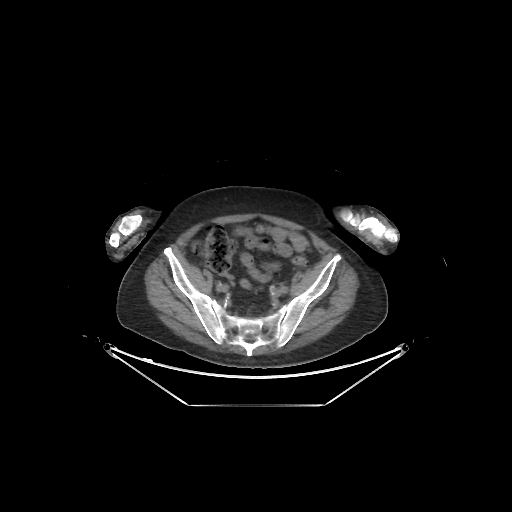

CT image, Image size 512x512
Bone: (109, 215, 141, 247), (164, 248, 340, 355), (342, 213, 397, 241).